Image size 240x240 | Brain
FLAIR MR.
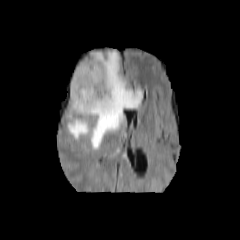
T1-weighted magnetic resonance.
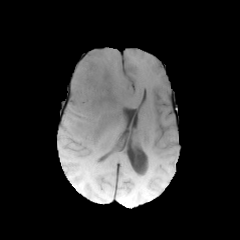
Post-contrast T1-weighted MR image.
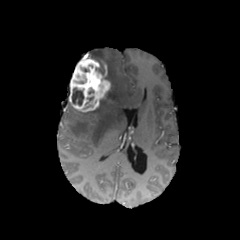
T2-weighted MR.
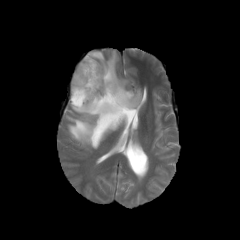
Annotated regions:
- non-enhancing tumor core: 72,88,83,104; 88,54,106,74; 104,83,112,97
- edema: 67,50,142,149
- enhancing tumor: 68,54,110,111